Slice 99/155. Brain. 240x240 px.
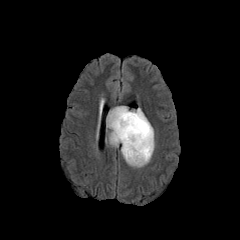
FLAIR magnetic resonance.
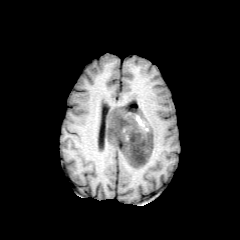
T1-weighted MR.
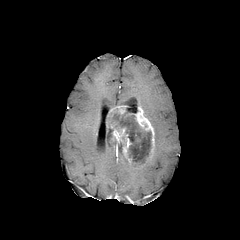
Post-contrast T1-weighted MR image.
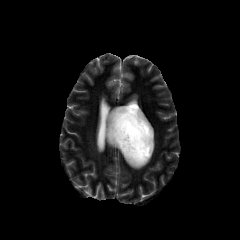
T2-weighted MR.
3 enhancing tumor regions are bounded by rect(110, 124, 131, 162); rect(110, 106, 126, 114); rect(134, 107, 154, 153). The edema is bounded by rect(122, 141, 155, 168). 2 non-enhancing tumor core regions are bounded by rect(106, 108, 151, 165); rect(118, 142, 123, 154).